CT scan slice; 512x512 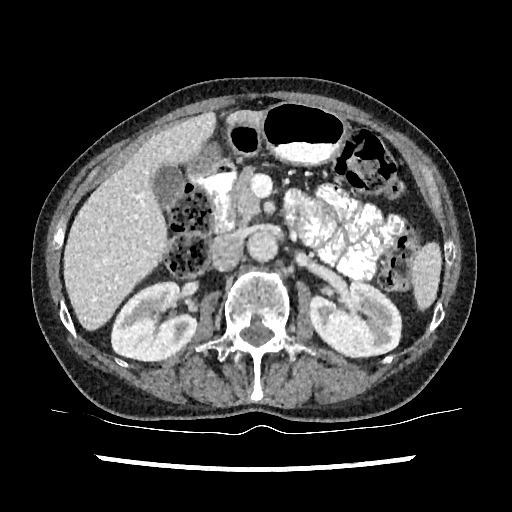 2 liver regions are bounded by <bbox>229, 110, 262, 124</bbox>, <bbox>64, 112, 214, 329</bbox>. 2 kidney regions appear at <bbox>311, 283, 400, 356</bbox>, <bbox>112, 281, 196, 360</bbox>.